Slice index 96 | 240x240 px
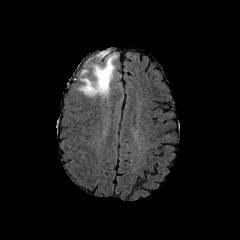
FLAIR MRI.
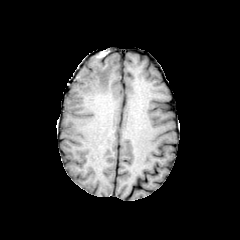
T1-weighted MR image of the same slice.
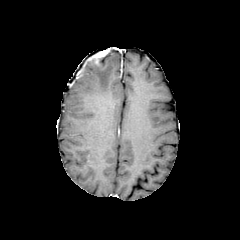
Same slice, post-contrast T1-weighted MRI.
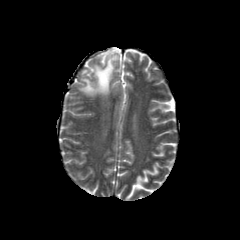
T2-weighted MR.
The non-enhancing tumor core is located at x1=84, y1=56, x2=105, y2=68. The edema is at x1=77, y1=51, x2=117, y2=97. The enhancing tumor is bounded by x1=92, y1=48, x2=109, y2=61.